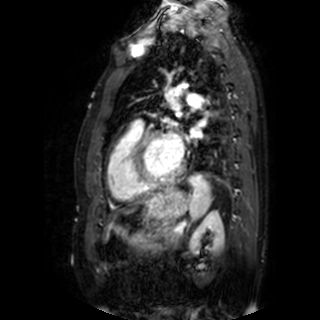 MRI slice. Heart.
{
  "left_atrium": [
    {"x1": 190, "y1": 127, "x2": 202, "y2": 137},
    {"x1": 170, "y1": 134, "x2": 184, "y2": 158}
  ]
}